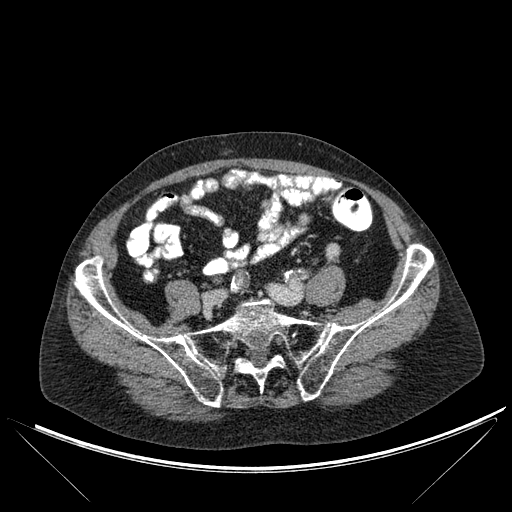
Image size 512x512. CT.

bone:
  - x1=74, y1=244, x2=433, y2=406
  - x1=235, y1=355, x2=283, y2=391